512x512 px. CT image. Slice 185/565.
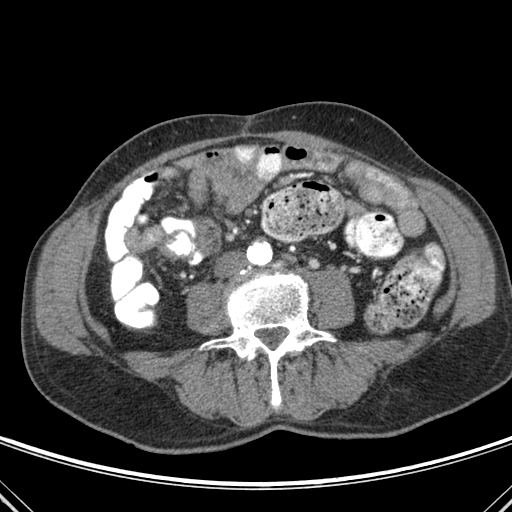
Bone — [x1=201, y1=271, x2=335, y2=407].